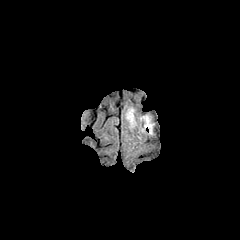
FLAIR MR.
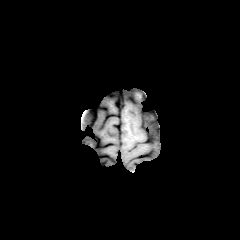
T1-weighted MR.
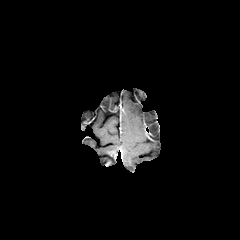
Post-contrast T1-weighted MRI of the same slice.
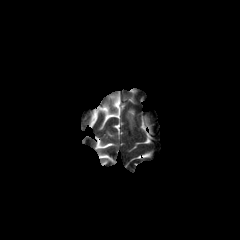
Same slice, T2-weighted magnetic resonance.
edema:
  - x1=141, y1=115, x2=152, y2=133
  - x1=126, y1=108, x2=134, y2=124